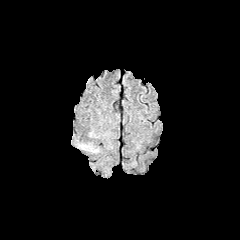
FLAIR MRI.
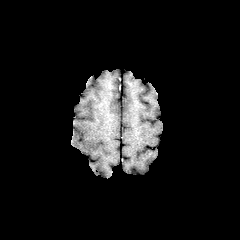
T1-weighted magnetic resonance.
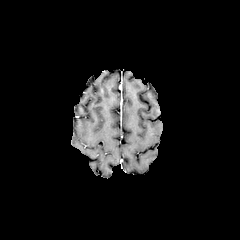
Post-contrast T1-weighted MR.
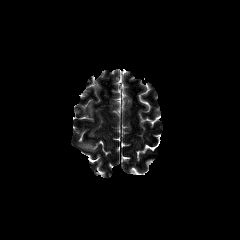
T2-weighted magnetic resonance.
Brain.
Segmented structures:
* edema: bbox(76, 140, 99, 152)